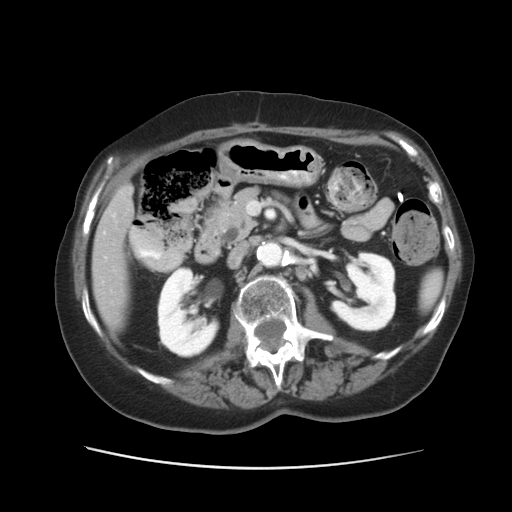

Abdomen, CT image
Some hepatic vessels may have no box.
Segmented structures:
• hepatic vessel: x1=104, y1=258, x2=106, y2=259; x1=109, y1=212, x2=115, y2=219; x1=103, y1=232, x2=104, y2=233